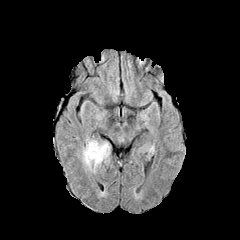
FLAIR MR.
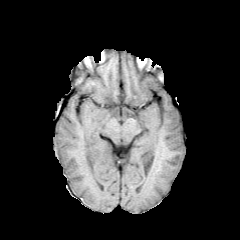
T1-weighted MRI.
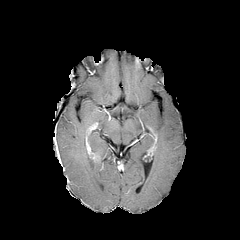
Same slice, post-contrast T1-weighted MRI.
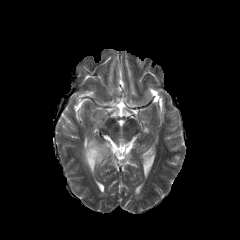
T2-weighted MR of the same slice.
Head | 240x240
Edema = 79:139:111:174.